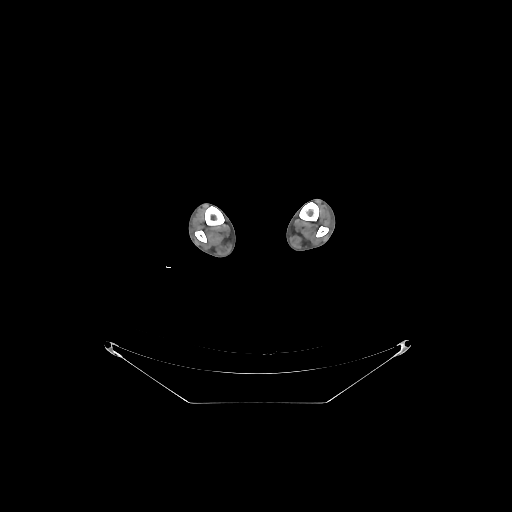

CT slice

4 bone regions are located at (left=205, top=206, right=224, bottom=225), (left=316, top=226, right=328, bottom=237), (left=195, top=230, right=206, bottom=242), (left=299, top=202, right=319, bottom=220).